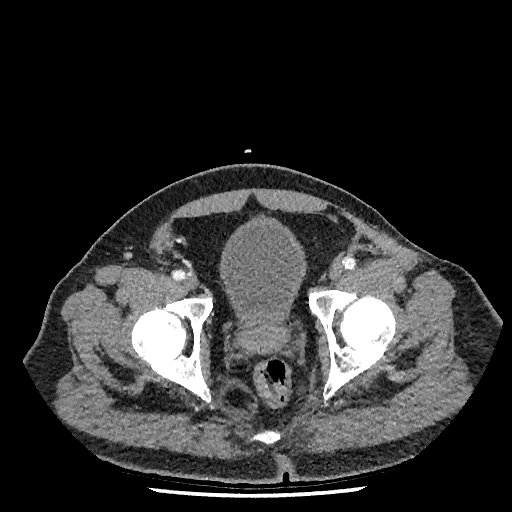 CT slice
The urinary bladder is bounded by left=218, top=220, right=307, bottom=324.